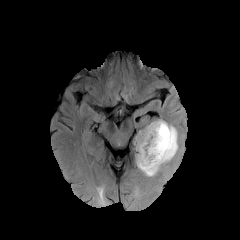
FLAIR MR.
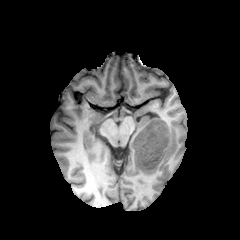
T1-weighted magnetic resonance of the same slice.
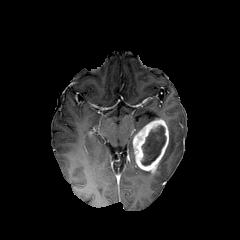
Post-contrast T1-weighted magnetic resonance of the same slice.
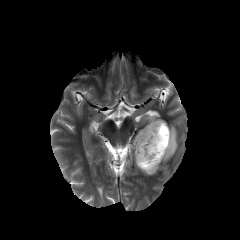
Same slice, T2-weighted MR.
240x240
Segmented structures:
- edema: bbox(136, 164, 154, 177); bbox(156, 121, 178, 172)
- non-enhancing tumor core: bbox(141, 125, 166, 165)
- enhancing tumor: bbox(133, 119, 169, 173)